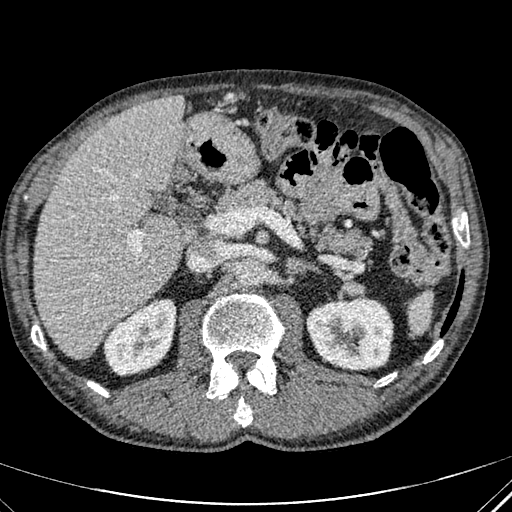 CT slice, Liver
The liver is located at box(35, 95, 187, 358). The liver lesion lies within box(161, 97, 172, 106). 2 kidney regions are bounded by box(105, 301, 175, 374); box(307, 300, 392, 368).